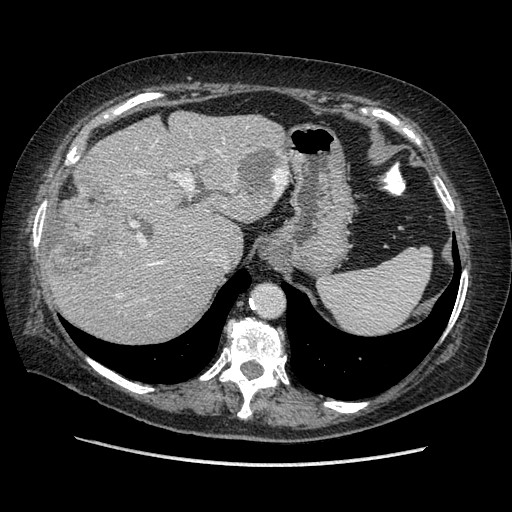 CT image. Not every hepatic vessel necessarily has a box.
{
  "hepatic_vessel": [
    "140, 171, 145, 172",
    "117, 294, 122, 296",
    "169, 172, 193, 190",
    "137, 233, 145, 242",
    "131, 221, 137, 225"
  ],
  "liver_tumor": [
    "56, 181, 108, 269"
  ]
}